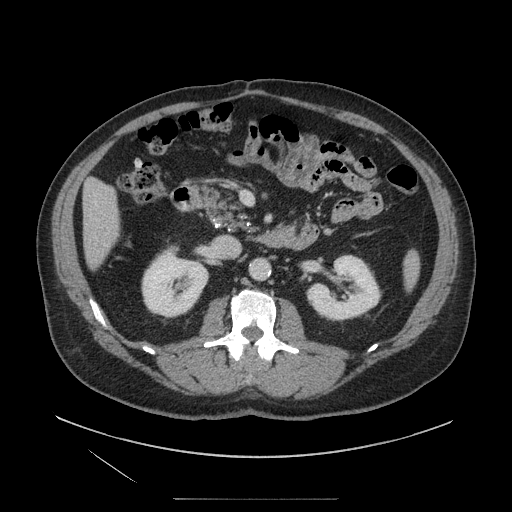
CT image
Pancreas — 201:185:251:233.